Brain; Image size 240x240; Slice 94 of 155
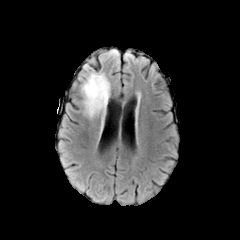
FLAIR MR image.
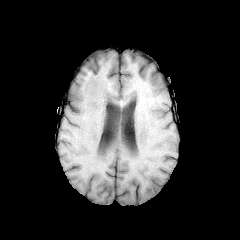
T1-weighted magnetic resonance.
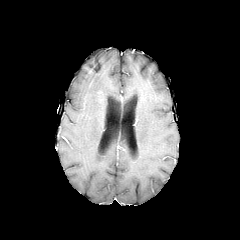
Post-contrast T1-weighted MR.
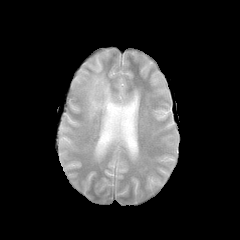
T2-weighted MR image of the same slice.
edema: left=80, top=64, right=110, bottom=130